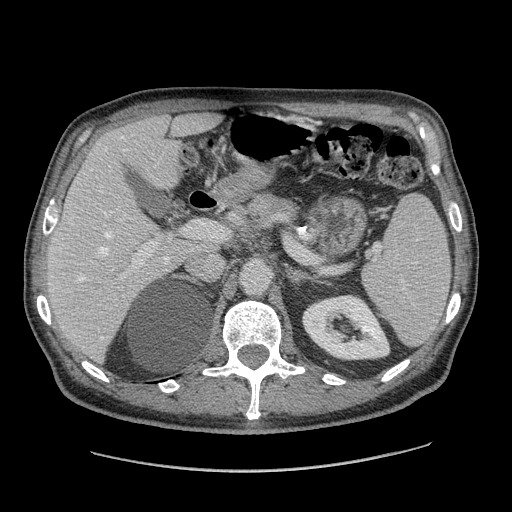 Abdomen. CT scan slice.
<segmentation>
  <pancreatic_tumor>bbox(268, 198, 286, 212)</pancreatic_tumor>
  <pancreas>bbox(247, 194, 295, 219)</pancreas>
</segmentation>